Slice index 91; Computed tomography 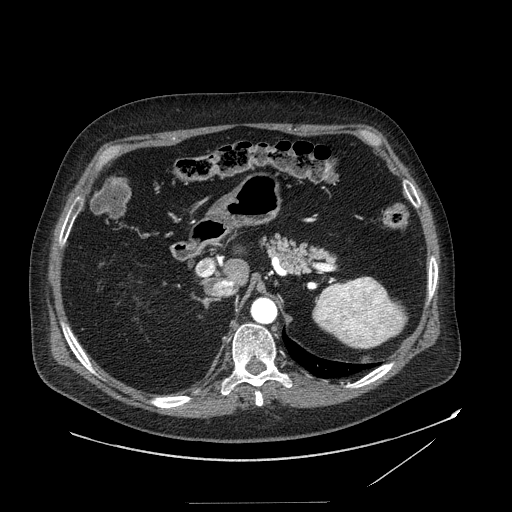
The pancreas lies within (255,234,337,275).